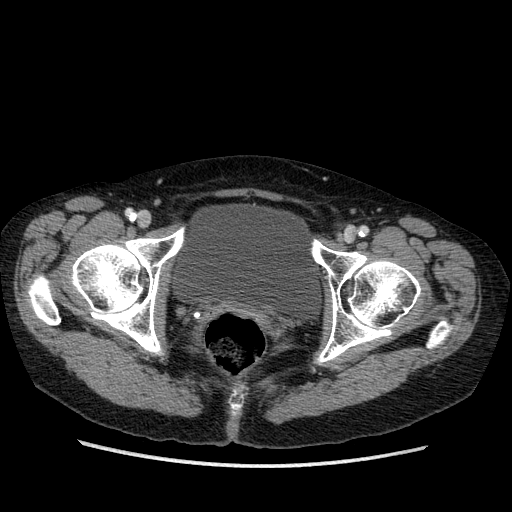

Pelvis; CT

Urinary bladder = <bbox>170, 203, 324, 322</bbox>.